CT scan slice. Slice 257 of 761. Image size 512x512.

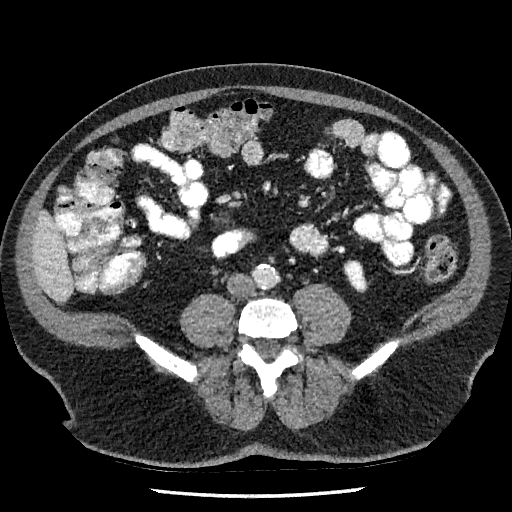 Kidney: [345, 262, 364, 288].
Liver: [33, 211, 72, 300].